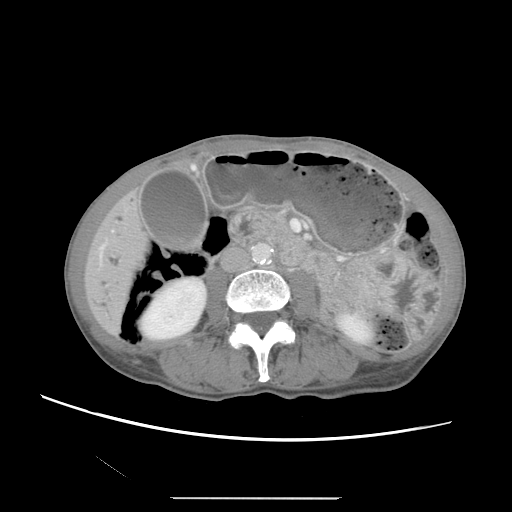 Abdomen | CT
The pancreas is located at box=[274, 217, 303, 245].